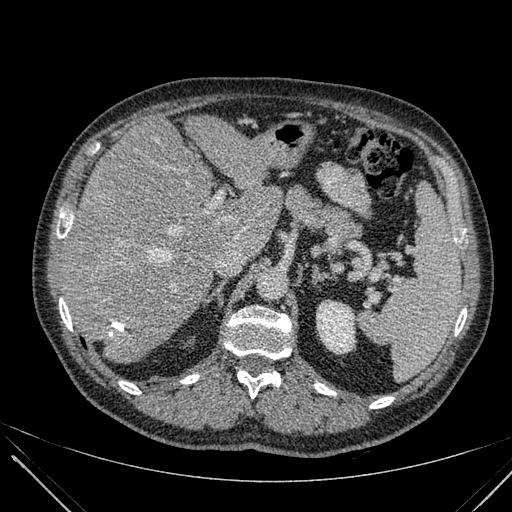 CT scan slice, 512x512
- kidney: (316, 301, 354, 352)
- liver: (62, 115, 283, 362)